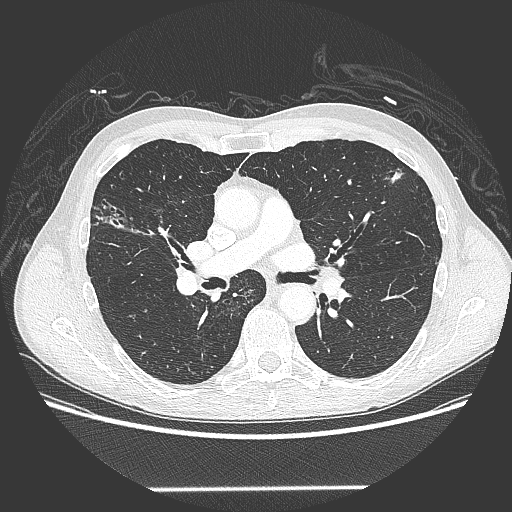

CT image | Thorax | Image size 512x512
lung_tumor:
  - x1=383 y1=168 x2=405 y2=186